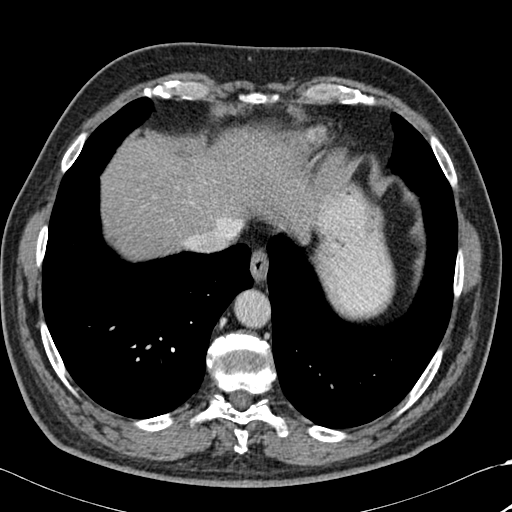

Computed tomography.
13 bone regions appear at [405, 351, 441, 408], [249, 93, 264, 102], [343, 88, 373, 103], [454, 254, 463, 295], [144, 81, 182, 97], [194, 333, 287, 436], [36, 227, 47, 263], [309, 426, 344, 441], [41, 325, 67, 385], [62, 134, 84, 170], [235, 429, 247, 453], [431, 138, 456, 184], [136, 415, 171, 430]. The liver is at [102, 129, 304, 254]. 2 lung regions are bounded by [42, 97, 253, 418], [266, 112, 457, 428].